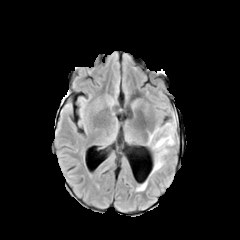
FLAIR MR.
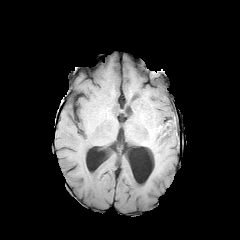
T1-weighted MRI.
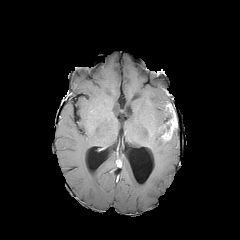
Post-contrast T1-weighted magnetic resonance of the same slice.
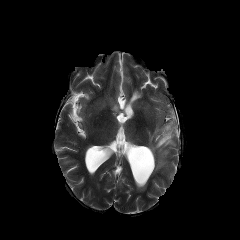
T2-weighted magnetic resonance.
<segmentation>
  <edema>146:125:176:174, 136:180:147:191</edema>
  <enhancing_tumor>161:108:176:141</enhancing_tumor>
</segmentation>